Slice index 44 | CT scan slice | Abdomen 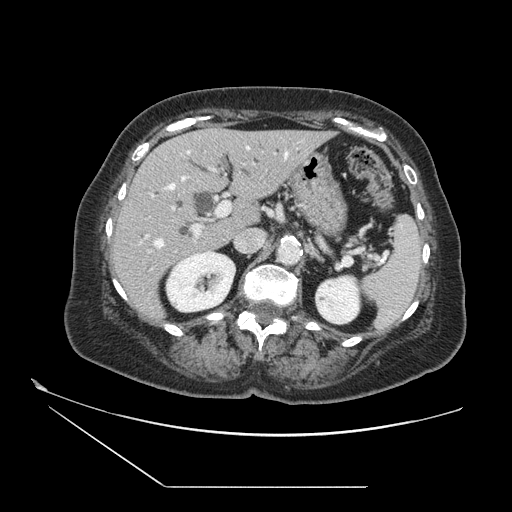

Pancreas = 352, 237, 361, 244.